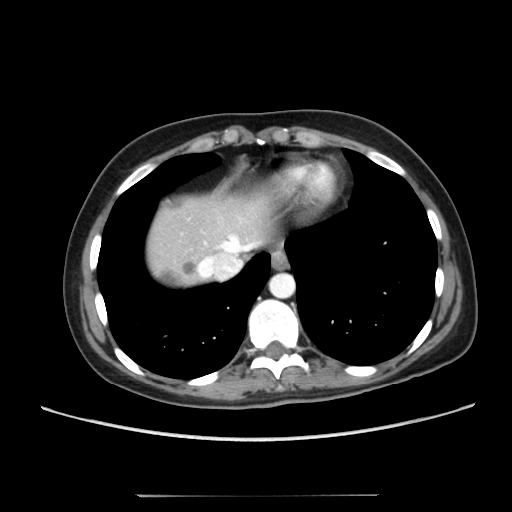
CT image
Liver: {"x1": 147, "y1": 190, "x2": 277, "y2": 288}.
Hepatic lesion: {"x1": 151, "y1": 264, "x2": 189, "y2": 288}, {"x1": 182, "y1": 260, "x2": 195, "y2": 274}, {"x1": 163, "y1": 197, "x2": 187, "y2": 211}.